CT scan slice; 512x512 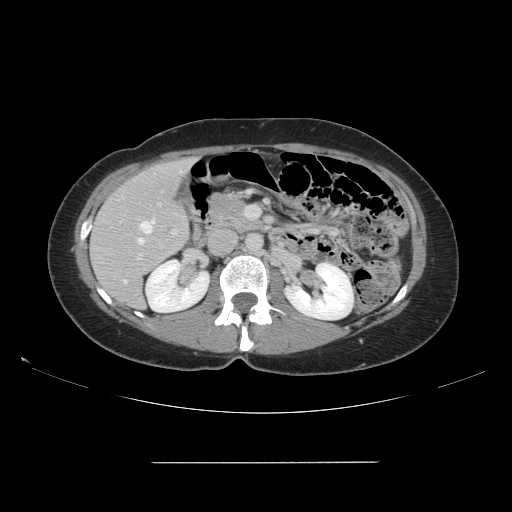

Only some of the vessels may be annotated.
hepatic vessel: 121:196:123:198, 180:170:181:172, 139:219:155:233, 124:280:126:283, 172:229:176:233, 157:203:160:205, 138:238:144:244, 138:254:141:258